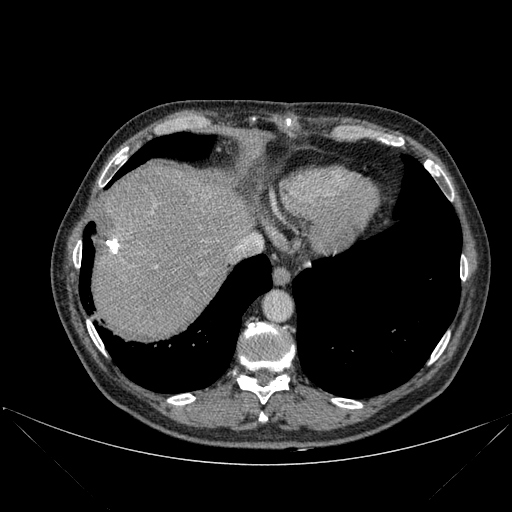 Computed tomography. Abdomen. 512x512.
Annotated regions:
• bone: x1=87 y1=320 x2=105 y2=353, x1=73 y1=240 x2=81 y2=267, x1=258 y1=412 x2=267 y2=422, x1=99 y1=150 x2=126 y2=186, x1=167 y1=394 x2=195 y2=404, x1=240 y1=323 x2=294 y2=370, x1=332 y1=398 x2=362 y2=408, x1=429 y1=334 x2=449 y2=363, x1=237 y1=375 x2=289 y2=403, x1=424 y1=160 x2=451 y2=188, x1=460 y1=257 x2=467 y2=280, x1=381 y1=138 x2=401 y2=145
• lung: x1=79 y1=222 x2=94 y2=311, x1=293 y1=155 x2=461 y2=397, x1=108 y1=132 x2=213 y2=186, x1=96 y1=254 x2=271 y2=392
• liver: x1=92 y1=167 x2=253 y2=343